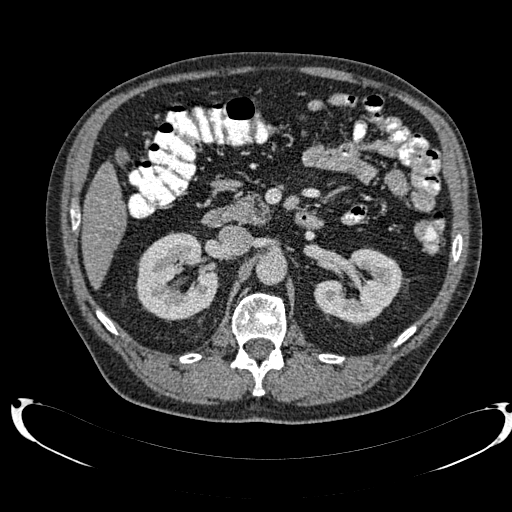 CT scan slice | Image size 512x512

Annotated regions:
- liver: 82:162:125:288
- kidney: 314:249:402:324, 136:233:217:320